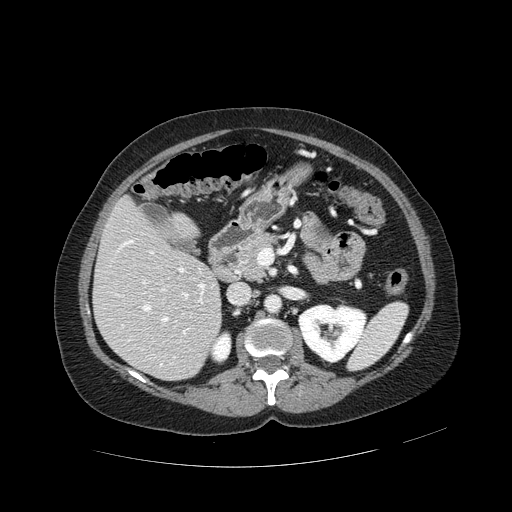

Image size 512x512, Abdomen, Computed tomography

Pancreas — region(236, 234, 276, 279).